Head
FLAIR magnetic resonance.
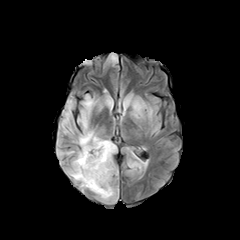
T1-weighted MR.
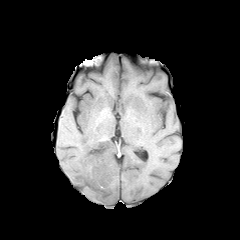
Post-contrast T1-weighted MR.
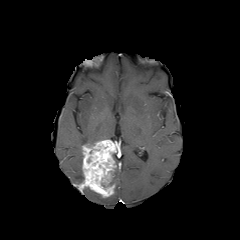
T2-weighted MR image.
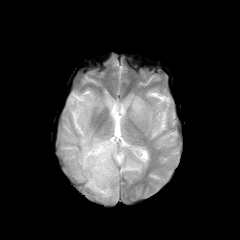
2 edema regions appear at 61 94 103 183, 120 96 144 119. The non-enhancing tumor core is located at 109 173 115 193. The enhancing tumor lies within 82 140 117 197.